FLAIR MR image.
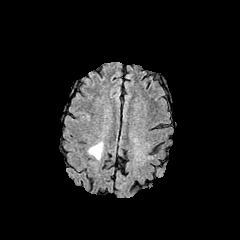
T1-weighted magnetic resonance.
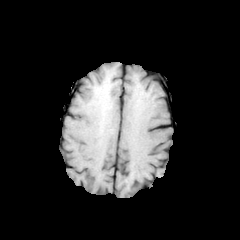
Post-contrast T1-weighted MR.
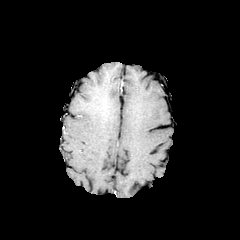
T2-weighted MR.
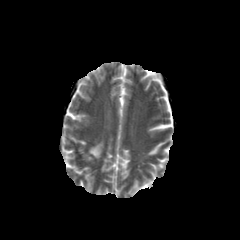
Brain | 240x240
edema: region(88, 141, 103, 159)